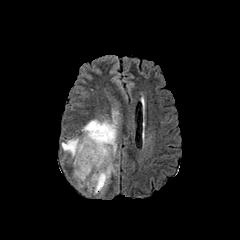
FLAIR MRI.
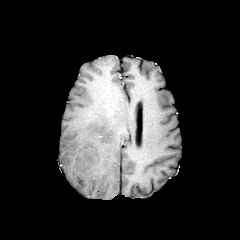
T1-weighted MR of the same slice.
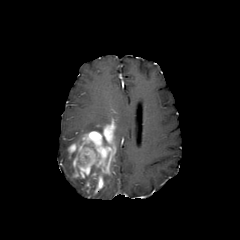
Same slice, post-contrast T1-weighted MRI.
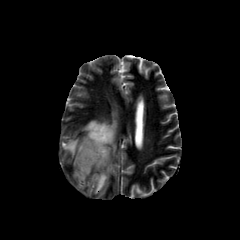
T2-weighted MRI.
Brain.
Non-enhancing tumor core — <bbox>75, 165, 101, 187</bbox>.
Edema — <bbox>115, 118, 118, 147</bbox>, <bbox>99, 163, 115, 193</bbox>, <bbox>81, 119, 109, 133</bbox>, <bbox>61, 137, 81, 152</bbox>.
Enhancing tumor — <bbox>68, 118, 116, 177</bbox>, <bbox>95, 174, 103, 193</bbox>.